FLAIR MRI.
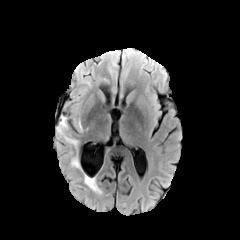
T1-weighted MR image.
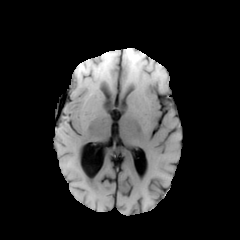
Post-contrast T1-weighted MR.
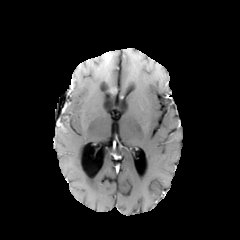
T2-weighted MR.
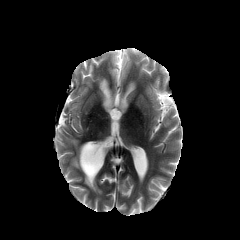
240x240 px | Brain
{"edema": ["(left=84, top=174, right=99, bottom=191)", "(left=60, top=116, right=67, bottom=128)"]}